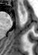

MRI slice
Anterior hippocampus at region(20, 5, 24, 15).